FLAIR magnetic resonance.
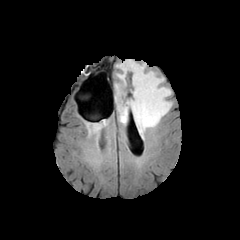
T1-weighted MR.
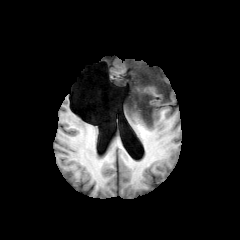
Post-contrast T1-weighted MR.
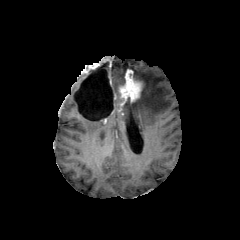
T2-weighted MRI.
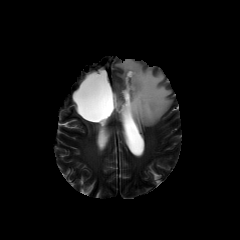
non-enhancing_tumor_core:
  - [x1=133, y1=72, x2=145, y2=97]
  - [x1=114, y1=90, x2=121, y2=105]
  - [x1=116, y1=105, x2=125, y2=121]
edema:
  - [x1=116, y1=60, x2=171, y2=139]
enhancing_tumor:
  - [x1=117, y1=69, x2=142, y2=112]